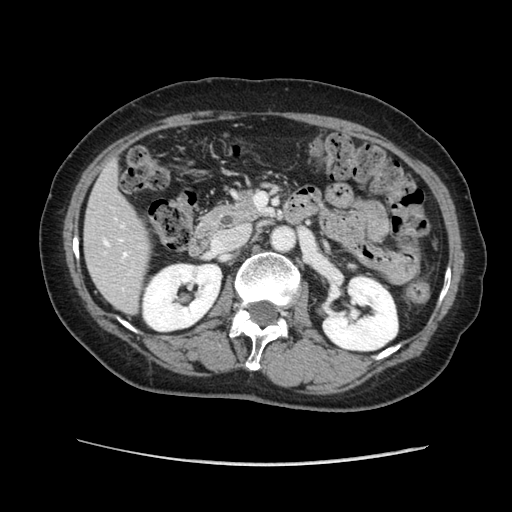 Abdomen. Computed tomography.
Segmented structures:
* pancreas: (203, 187, 267, 229)